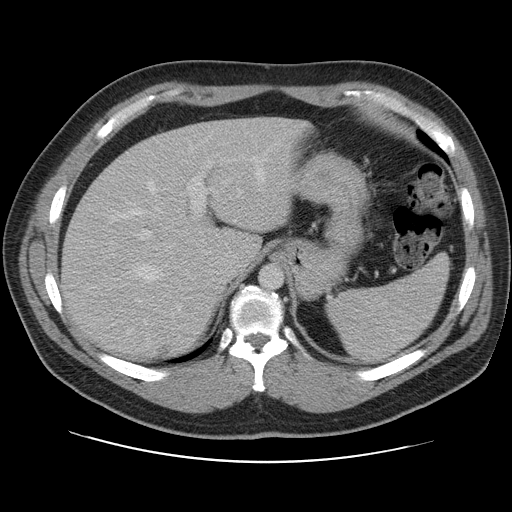
CT slice
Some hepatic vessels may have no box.
13 hepatic vessel regions are located at bbox(188, 288, 191, 289); bbox(143, 319, 147, 324); bbox(159, 230, 162, 230); bbox(237, 189, 241, 196); bbox(205, 161, 211, 167); bbox(186, 270, 188, 274); bbox(190, 147, 193, 151); bbox(180, 193, 182, 195); bbox(187, 177, 207, 219); bbox(133, 264, 155, 281); bbox(179, 176, 184, 179); bbox(139, 230, 150, 239); bbox(233, 219, 236, 222).